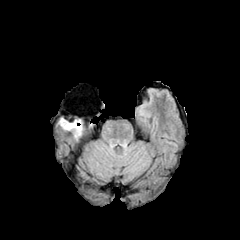
FLAIR MR image.
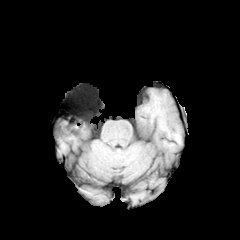
Same slice, T1-weighted magnetic resonance.
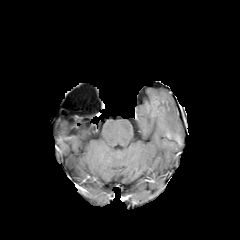
Post-contrast T1-weighted MR.
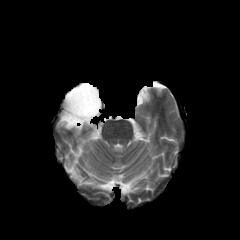
Same slice, T2-weighted MR image.
240x240
Non-enhancing tumor core = <bbox>62, 118, 75, 127</bbox>.
Edema = <bbox>59, 118, 82, 139</bbox>.